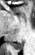 Hippocampus; MR
Posterior hippocampus: bounding box rect(12, 42, 22, 49).